Brain; Slice index 90
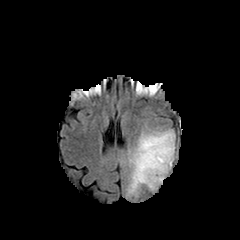
FLAIR MRI.
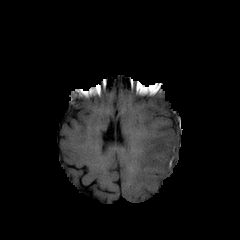
Same slice, T1-weighted MR.
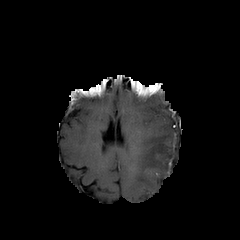
Same slice, post-contrast T1-weighted MRI.
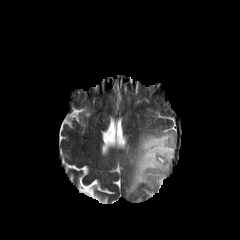
T2-weighted MR image.
Findings:
* edema: bbox=[126, 127, 176, 195]